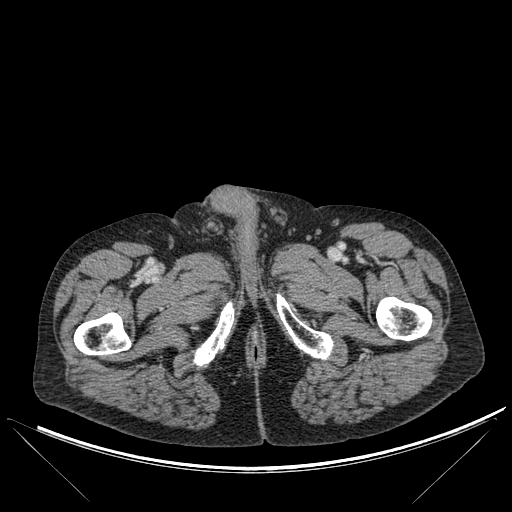

CT image.

<segmentation>
  <bone>rect(376, 297, 432, 340); rect(194, 302, 233, 365); rect(74, 312, 130, 354); rect(277, 294, 332, 359)</bone>
</segmentation>